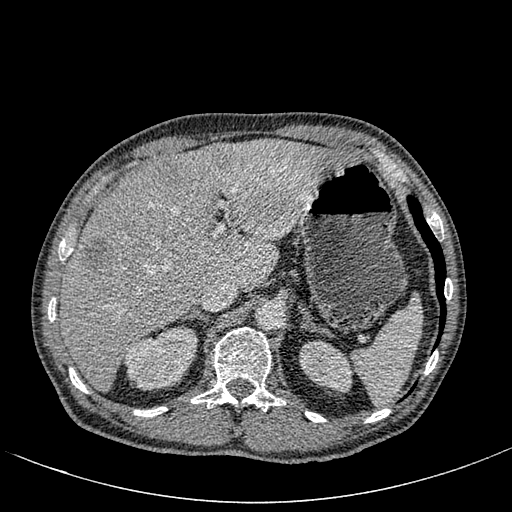

CT slice. Abdomen. 512x512 px. The liver is bounded by x1=59 y1=139 x2=361 y2=392. 4 liver lesion regions are bounded by x1=156 y1=159 x2=182 y2=184, x1=212 y1=143 x2=233 y2=164, x1=81 y1=237 x2=110 y2=272, x1=220 y1=235 x2=236 y2=252. 2 kidney regions are located at x1=123 y1=327 x2=197 y2=389, x1=300 y1=341 x2=351 y2=391.